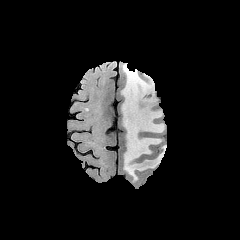
FLAIR magnetic resonance.
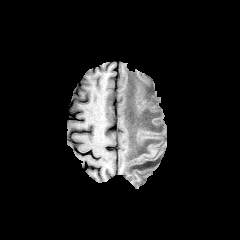
T1-weighted magnetic resonance.
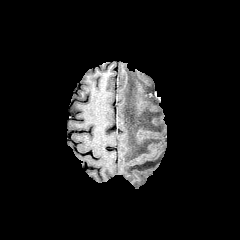
Post-contrast T1-weighted MRI.
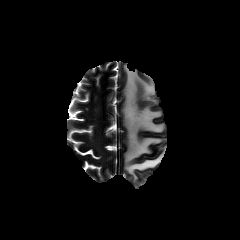
T2-weighted MRI.
Image size 240x240
The edema lies within l=122, t=66, r=163, b=181.